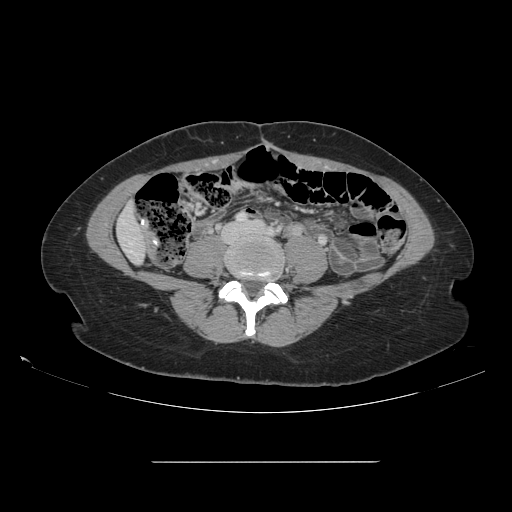

CT scan slice. 512x512.
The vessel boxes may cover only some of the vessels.
The hepatic vessel is located at box(129, 242, 132, 243).